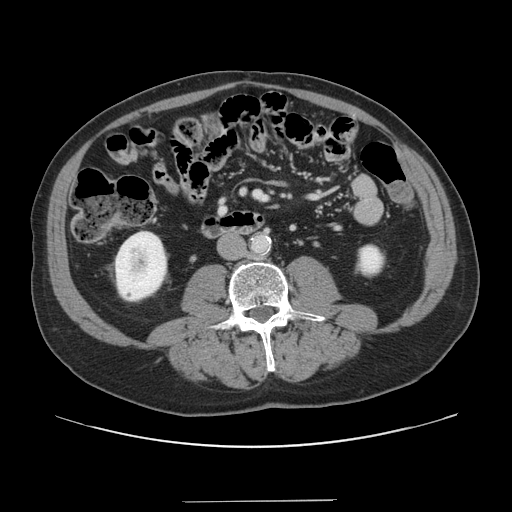

Abdomen, CT
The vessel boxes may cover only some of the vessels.
The hepatic vessel is bounded by (left=254, top=191, right=265, bottom=199).